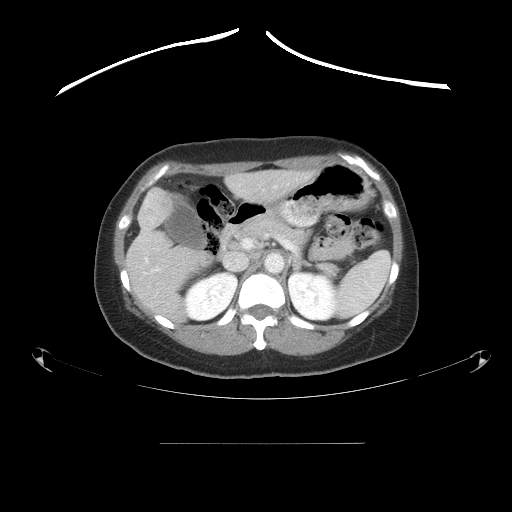 Computed tomography, Liver
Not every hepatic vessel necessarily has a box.
liver_tumor:
  - box(140, 190, 167, 227)
hepatic_vessel:
  - box(224, 253, 246, 269)
  - box(145, 259, 147, 262)
  - box(145, 267, 158, 274)
  - box(273, 186, 275, 188)
  - box(243, 240, 251, 247)